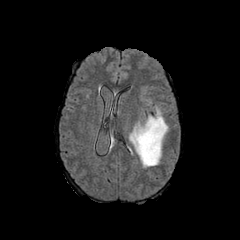
FLAIR MRI.
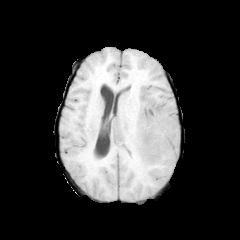
T1-weighted MR image.
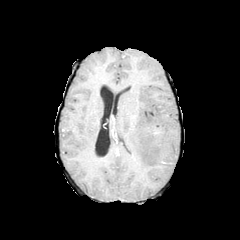
Same slice, post-contrast T1-weighted magnetic resonance.
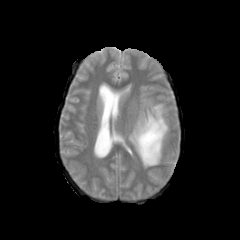
Same slice, T2-weighted MRI.
Edema — [129, 102, 168, 167].
Non-enhancing tumor core — [140, 126, 161, 147].